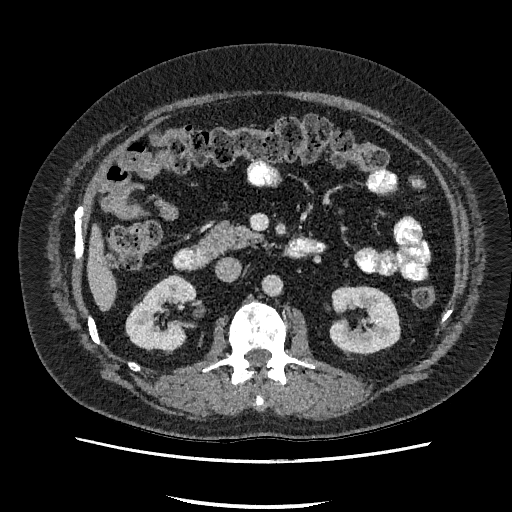
Computed tomography.

Segmented structures:
* liver: <box>88,226,116,309</box>
* kidney: <box>126,276,194,349</box>, <box>330,288,399,352</box>